Computed tomography

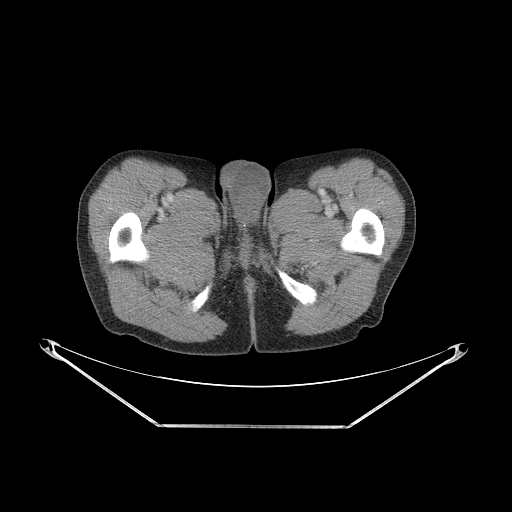

Segmented structures:
* bone: [x1=109, y1=212, x2=148, y2=261], [x1=279, y1=271, x2=316, y2=304], [x1=341, y1=208, x2=384, y2=254], [x1=192, y1=287, x2=208, y2=310]